MRI slice; Slice 25/37 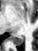 {"posterior_hippocampus": ["14, 36, 23, 45"]}